Image size 34x51. MR. Image width 34 mm. Slice index 26. Hippocampus.

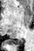 The posterior hippocampus is located at [11, 39, 23, 45].